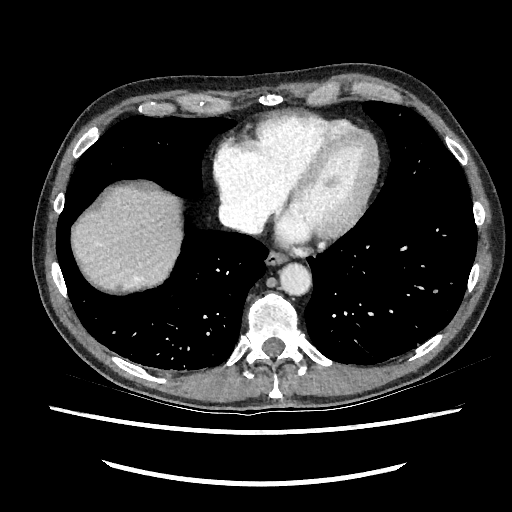

CT scan slice | Liver

<segmentation>
  <liver>72 188 181 288</liver>
</segmentation>